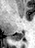
35x48 | Magnetic resonance | Medial temporal lobe
The posterior hippocampus appears at box(13, 33, 24, 39).